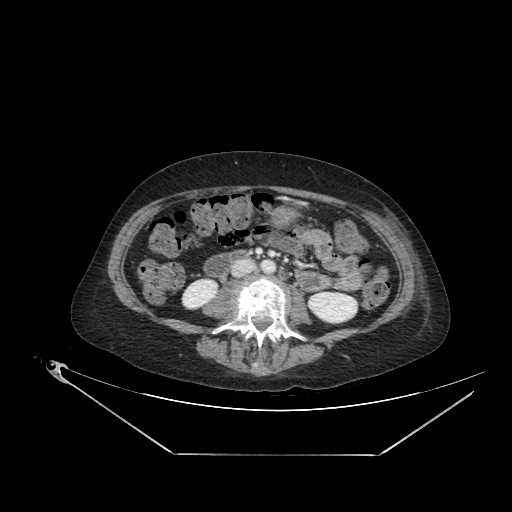

CT

Kidney = [183, 280, 217, 307], [309, 292, 356, 322].